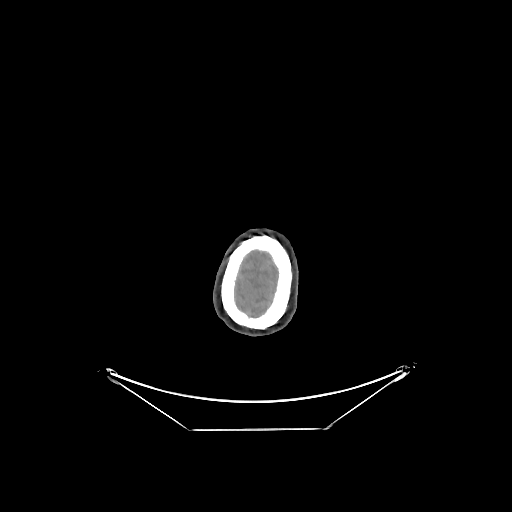

CT slice. The brain is at box(234, 250, 278, 317).